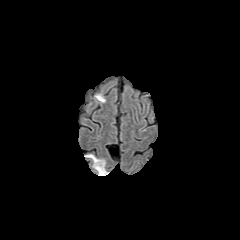
FLAIR MRI.
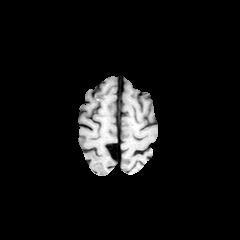
T1-weighted MRI of the same slice.
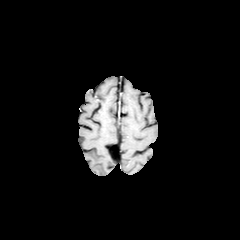
Post-contrast T1-weighted MR.
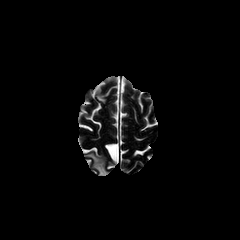
T2-weighted magnetic resonance of the same slice.
Image size 240x240.
Edema — box(87, 154, 107, 174).